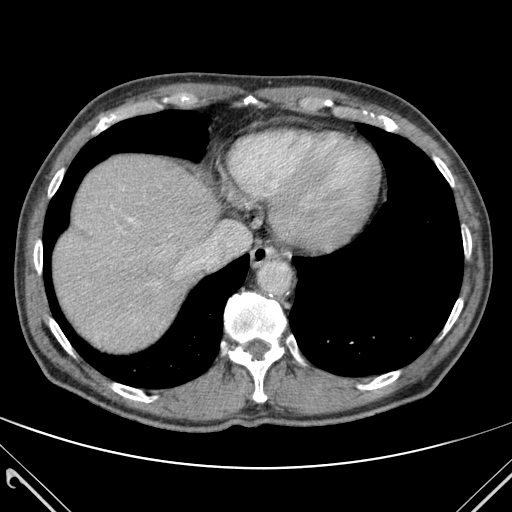
Computed tomography
<segmentation>
  <liver>region(53, 155, 218, 352)</liver>
  <lung>region(43, 110, 248, 388); region(289, 123, 463, 376)</lung>
  <bone>region(287, 335, 301, 361); region(359, 371, 399, 389); region(95, 115, 115, 131); region(34, 240, 42, 273); region(224, 293, 285, 401); region(443, 299, 462, 334); region(112, 383, 154, 402); region(434, 157, 453, 186); region(378, 116, 397, 131); region(243, 96, 258, 104); region(50, 318, 72, 354); region(48, 169, 63, 196); region(462, 229, 471, 255)</bone>
</segmentation>